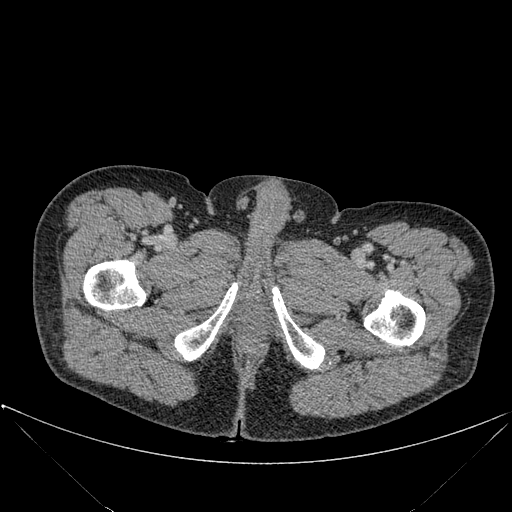 Computed tomography.
bone:
  - <bbox>175, 283, 237, 360</bbox>
  - <bbox>83, 260, 145, 310</bbox>
  - <bbox>364, 290, 425, 346</bbox>
  - <bbox>272, 287, 324, 368</bbox>